Slice 130/836. CT image. Pelvis.

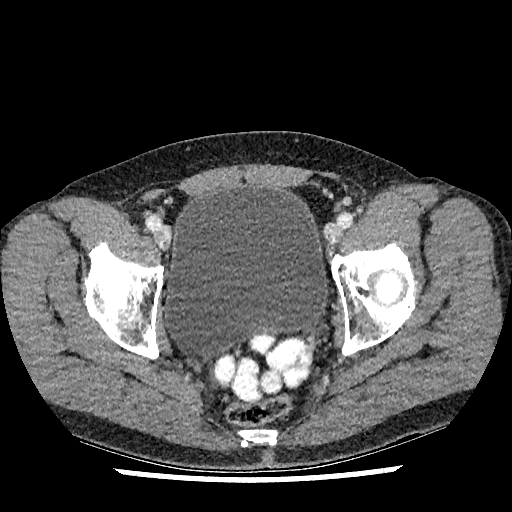 urinary_bladder:
  - [x1=164, y1=186, x2=327, y2=356]